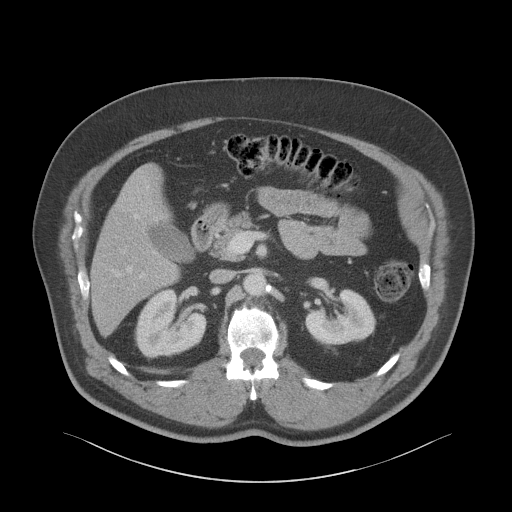 CT. 512x512.

Kidney — x1=306, y1=290, x2=373, y2=343; x1=137, y1=290, x2=205, y2=356.
Liver — x1=90, y1=168, x2=176, y2=331.